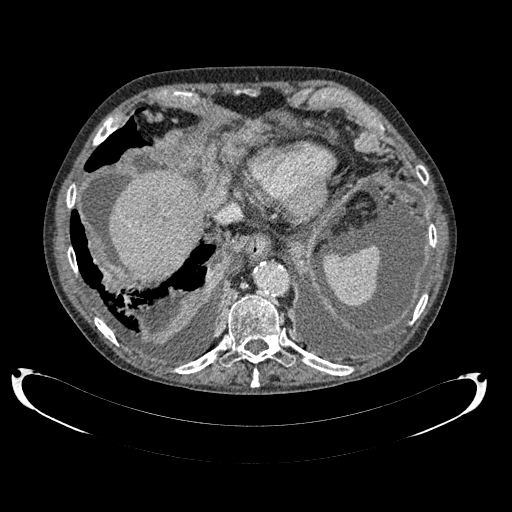

Computed tomography. Hepatic lesion — 142,201,157,216.
Liver — 108,170,204,282.